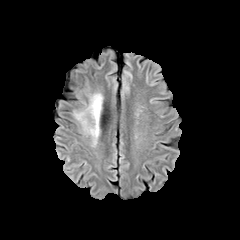
FLAIR MR.
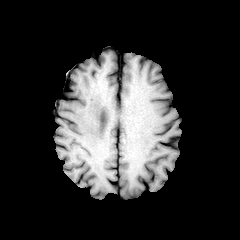
T1-weighted MR image.
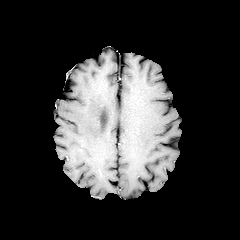
Post-contrast T1-weighted magnetic resonance of the same slice.
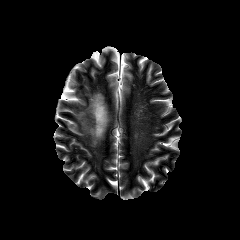
Same slice, T2-weighted magnetic resonance.
240x240. Brain.
Findings:
• edema: region(74, 91, 103, 145)